Image size 240x240
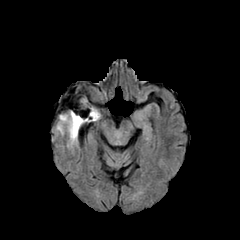
FLAIR magnetic resonance.
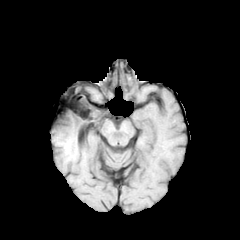
T1-weighted MR image.
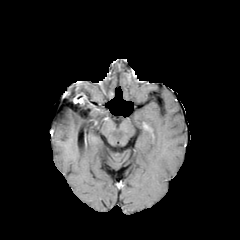
Post-contrast T1-weighted MR image.
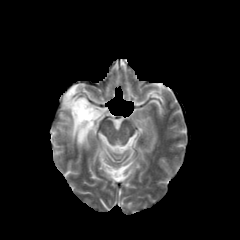
T2-weighted MR image of the same slice.
Findings:
• edema: x1=88, y1=113, x2=101, y2=121; x1=56, y1=111, x2=91, y2=147
• non-enhancing tumor core: x1=70, y1=98, x2=99, y2=125